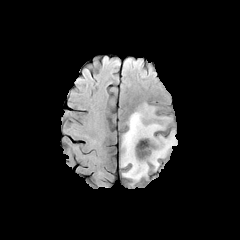
FLAIR magnetic resonance.
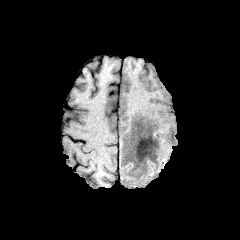
T1-weighted magnetic resonance of the same slice.
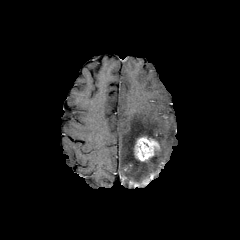
Post-contrast T1-weighted MR of the same slice.
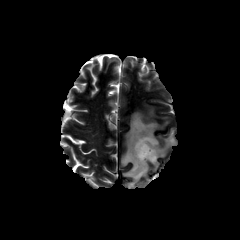
T2-weighted MR.
Enhancing tumor: (135, 137, 159, 160).
Edema: (121, 112, 177, 182).
Non-enhancing tumor core: (135, 135, 157, 144).